FLAIR MR.
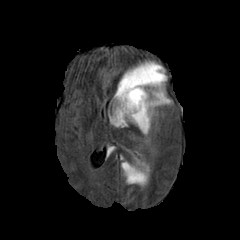
T1-weighted MRI.
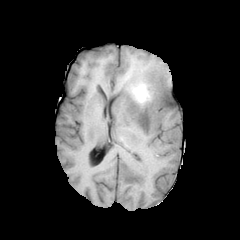
Post-contrast T1-weighted magnetic resonance.
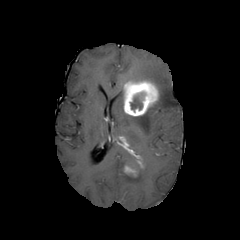
T2-weighted MR.
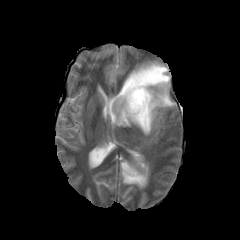
240x240; Brain
edema: 111,61,172,135; 121,158,149,186 | enhancing tumor: 123,80,157,116; 124,165,135,175 | non-enhancing tumor core: 136,105,153,119; 130,94,141,109